Field of view 470 mm wide, 5.00 mm slice spacing | CT scan slice

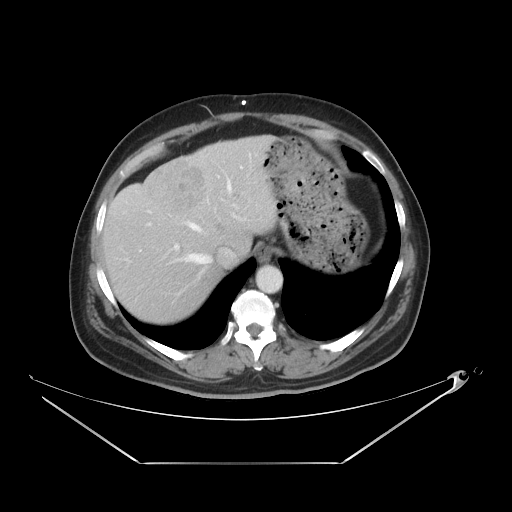 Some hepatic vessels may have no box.
5 hepatic vessel regions are located at bbox=[215, 169, 228, 180]; bbox=[176, 245, 177, 247]; bbox=[225, 188, 228, 190]; bbox=[195, 226, 201, 231]; bbox=[191, 256, 206, 275]. The liver tumor appears at bbox=[145, 159, 207, 214].